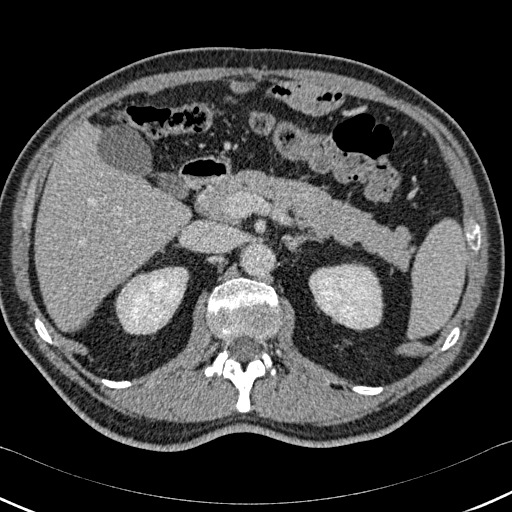
CT scan slice. Image size 512x512.
Segmented structures:
• bone: [x1=353, y1=386, x2=381, y2=394], [x1=205, y1=350, x2=271, y2=412], [x1=467, y1=225, x2=479, y2=249], [x1=207, y1=278, x2=279, y2=338], [x1=102, y1=380, x2=130, y2=387], [x1=35, y1=319, x2=51, y2=342], [x1=442, y1=328, x2=458, y2=349]
• liver: [x1=35, y1=124, x2=190, y2=330]
• kidney: [x1=117, y1=267, x2=187, y2=333], [x1=310, y1=265, x2=381, y2=328]